Slice 95 of 155. Head.
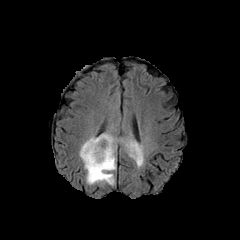
FLAIR MRI.
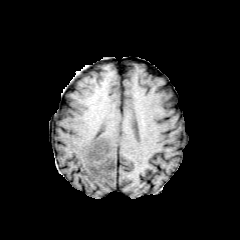
Same slice, T1-weighted MR.
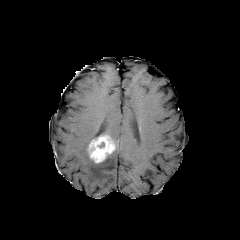
Post-contrast T1-weighted MR of the same slice.
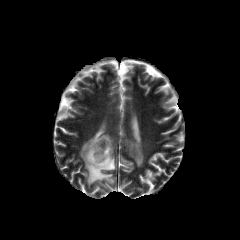
Same slice, T2-weighted MRI.
2 edema regions are bounded by (101, 131, 144, 167), (79, 134, 117, 186). The enhancing tumor is bounded by (87, 135, 118, 163).